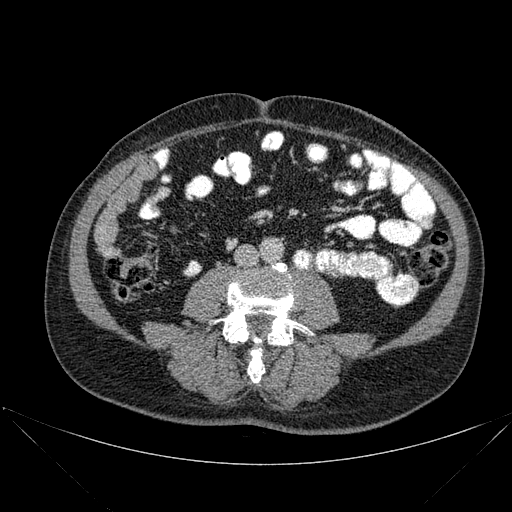

CT slice
* bone: left=217, top=263, right=311, bottom=345; left=247, top=348, right=264, bottom=382